Slice 451 of 986 | CT

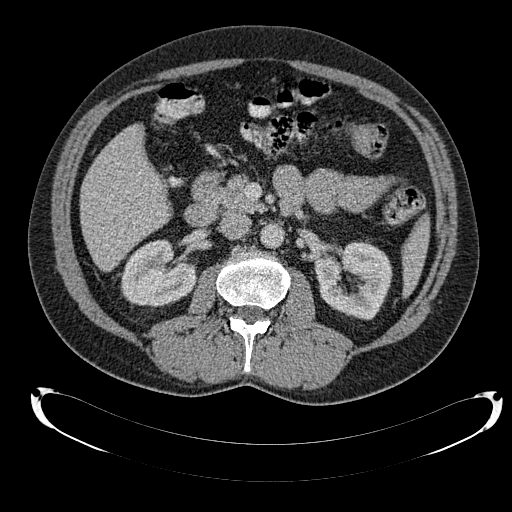
Segmented structures:
• kidney: box=[122, 240, 195, 305]; box=[315, 243, 391, 318]
• liver: box=[79, 124, 168, 270]